FLAIR MR.
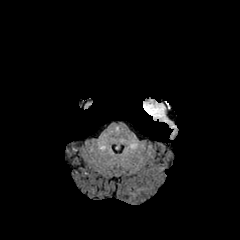
T1-weighted MR image.
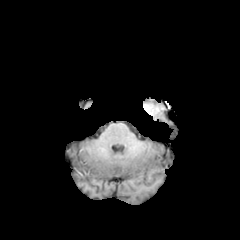
Post-contrast T1-weighted MR image.
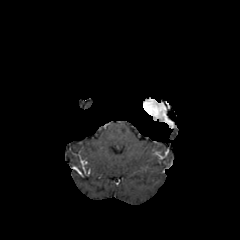
T2-weighted MRI.
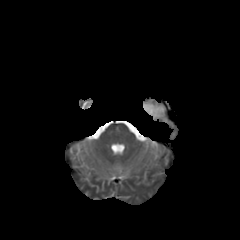
Head; Image size 240x240
<segmentation>
  <enhancing_tumor>box=[143, 99, 172, 127]</enhancing_tumor>
</segmentation>